Field of view 437x437 mm | Computed tomography

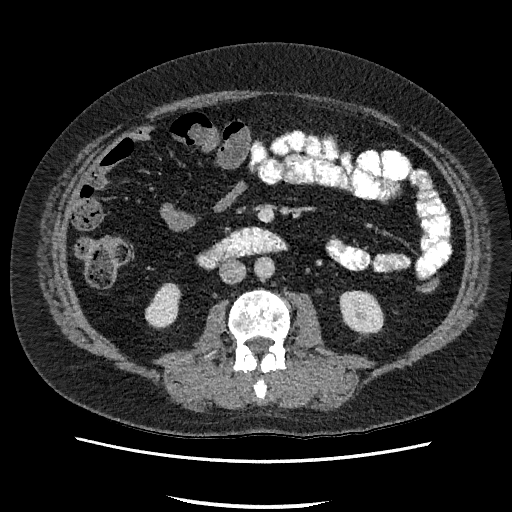 Kidney: bounding box 147 285 177 326, 341 292 382 331.